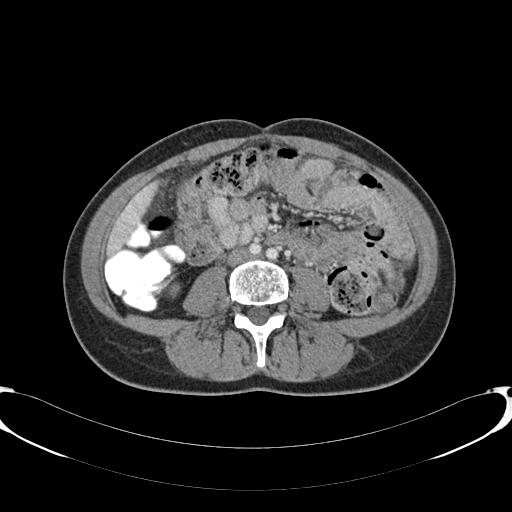 Abdomen | Computed tomography
The liver is located at bbox=[107, 180, 158, 255].